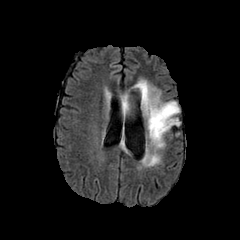
FLAIR MR image.
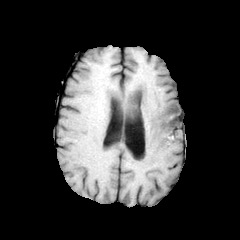
Same slice, T1-weighted MR.
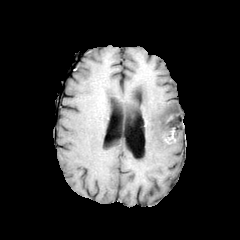
Same slice, post-contrast T1-weighted magnetic resonance.
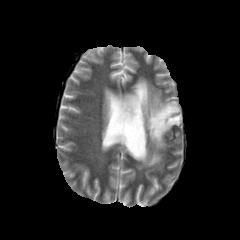
T2-weighted MR.
Head
Edema — l=120, t=79, r=180, b=168.
Non-enhancing tumor core — l=162, t=116, r=179, b=126; l=163, t=104, r=176, b=117; l=152, t=118, r=159, b=129.